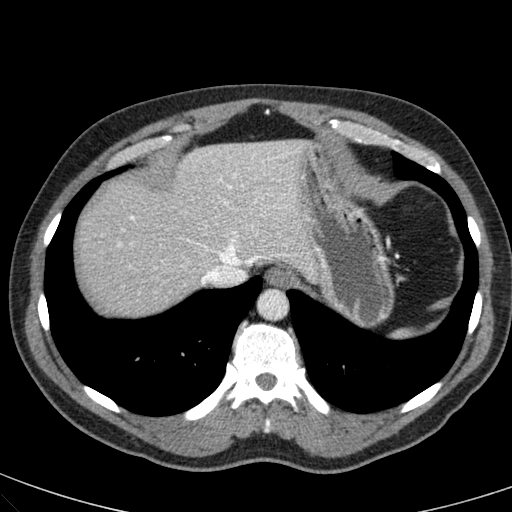

CT
Liver at [78, 140, 315, 314].